Slice 59/168, 512x512, CT 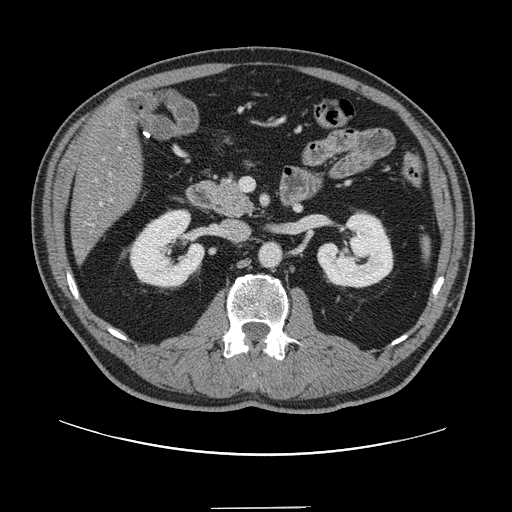

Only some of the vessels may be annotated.
Hepatic vessel: bounding box (x1=110, y1=199, x2=112, y2=200), (x1=100, y1=203, x2=102, y2=205).